Field of view 240x240 mm
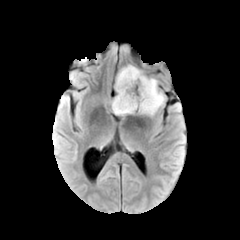
FLAIR MR image.
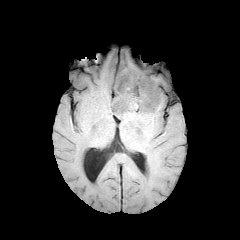
T1-weighted MR of the same slice.
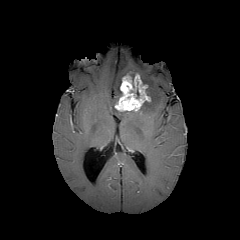
Post-contrast T1-weighted MR.
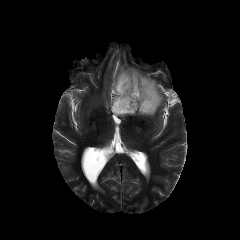
Same slice, T2-weighted MR image.
<segmentation>
  <enhancing_tumor>box(114, 72, 150, 112)</enhancing_tumor>
  <edema>box(116, 65, 165, 116)</edema>
  <non-enhancing_tumor_core>box(111, 75, 153, 115)</non-enhancing_tumor_core>
</segmentation>